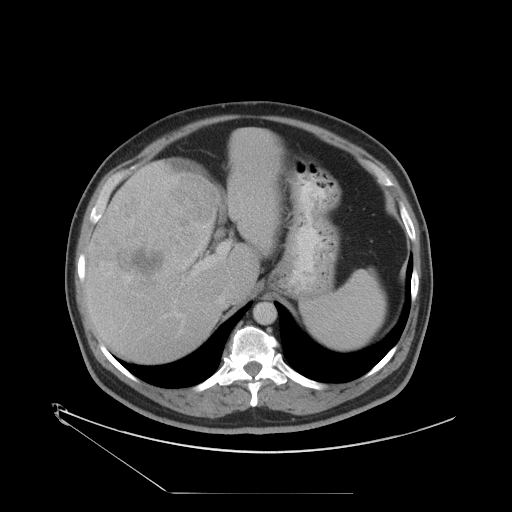 CT scan slice | Image size 512x512 | Abdomen
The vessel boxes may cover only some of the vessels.
11 hepatic vessel regions are located at (x1=181, y1=278, x2=189, y2=284), (x1=172, y1=311, x2=184, y2=331), (x1=174, y1=299, x2=176, y2=302), (x1=179, y1=259, x2=191, y2=268), (x1=166, y1=287, x2=168, y2=288), (x1=163, y1=314, x2=168, y2=317), (x1=206, y1=237, x2=207, y2=240), (x1=177, y1=290, x2=178, y2=292), (x1=193, y1=252, x2=197, y2=256), (x1=198, y1=241, x2=205, y2=251), (x1=191, y1=243, x2=227, y2=276). The liver tumor is at (x1=89, y1=159, x2=221, y2=294).